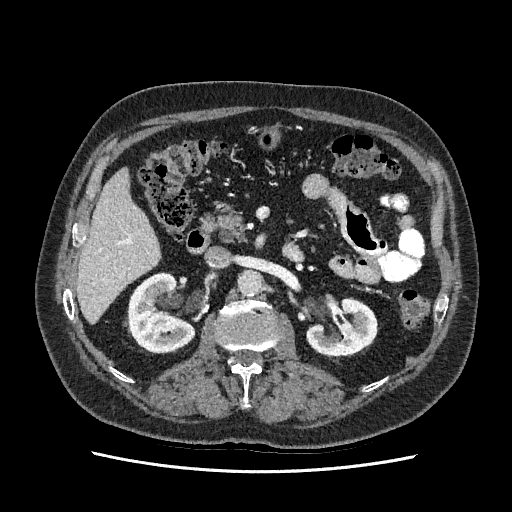

CT image. <segmentation>
  <liver>[x1=77, y1=168, x2=160, y2=324]</liver>
  <kidney>[x1=129, y1=273, x2=194, y2=352], [x1=307, y1=299, x2=376, y2=355]</kidney>
</segmentation>